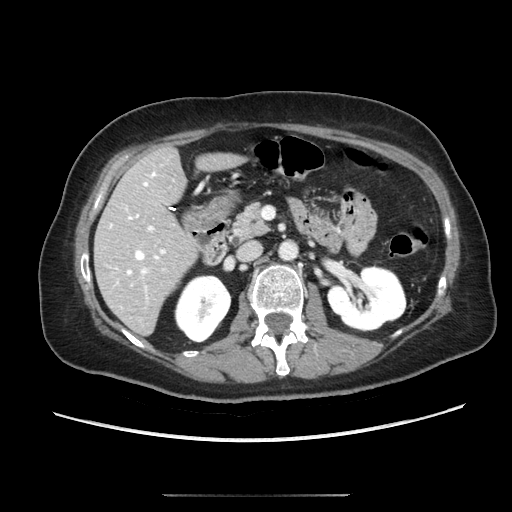 CT; 512x512
<segmentation>
  <pancreas>l=233, t=205, r=267, b=241</pancreas>
</segmentation>